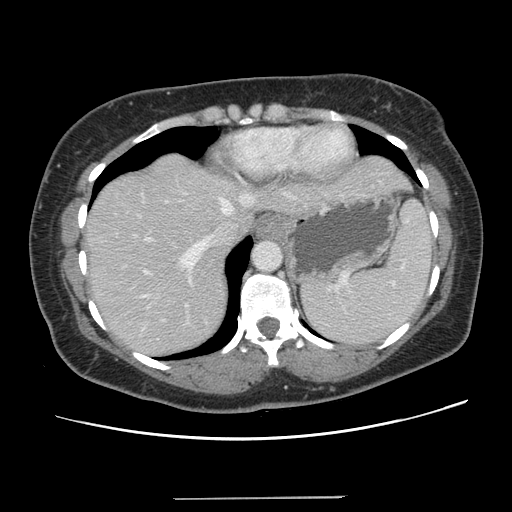 CT image | Abdomen
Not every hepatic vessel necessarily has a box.
9 hepatic vessel regions appear at l=144, t=270, r=148, b=273; l=145, t=238, r=151, b=240; l=221, t=199, r=232, b=213; l=142, t=295, r=147, b=296; l=241, t=195, r=252, b=203; l=185, t=304, r=187, b=306; l=181, t=236, r=212, b=269; l=166, t=200, r=167, b=202; l=188, t=278, r=190, b=283.